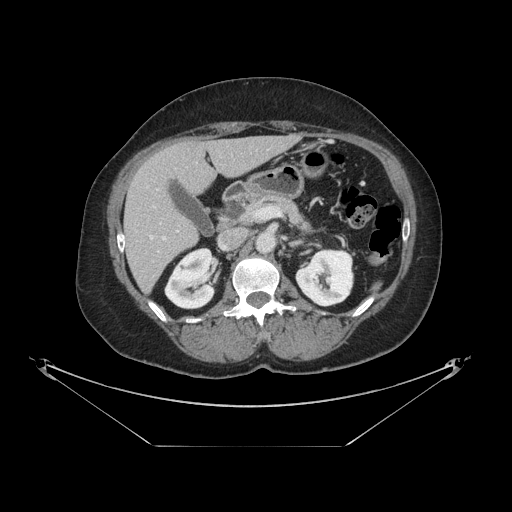
CT image. Abdomen.
The pancreas is located at 245, 195, 310, 230.